Computed tomography; Liver; Field of view 409x409 mm

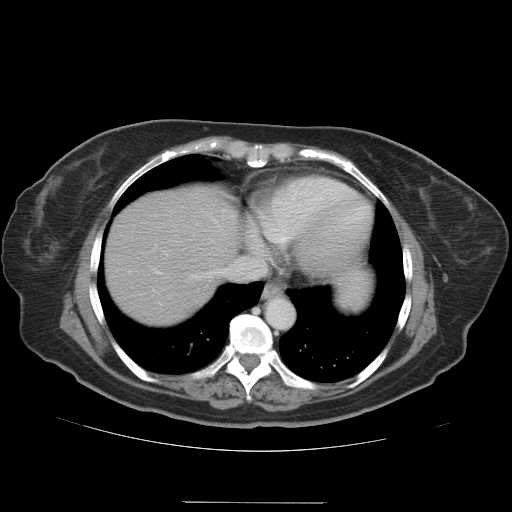 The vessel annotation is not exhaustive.
- hepatic vessel: (x1=198, y1=269, x2=225, y2=277), (x1=194, y1=301, x2=198, y2=302)